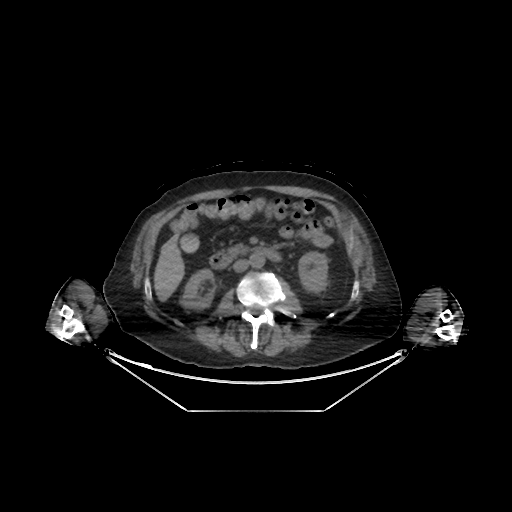 512x512; Computed tomography

2 kidney regions appear at <box>179,267,218,311</box>, <box>297,252,332,297</box>. 2 liver regions are bounded by <box>154,234,184,300</box>, <box>180,235,198,252</box>.